CT image; Slice index 81

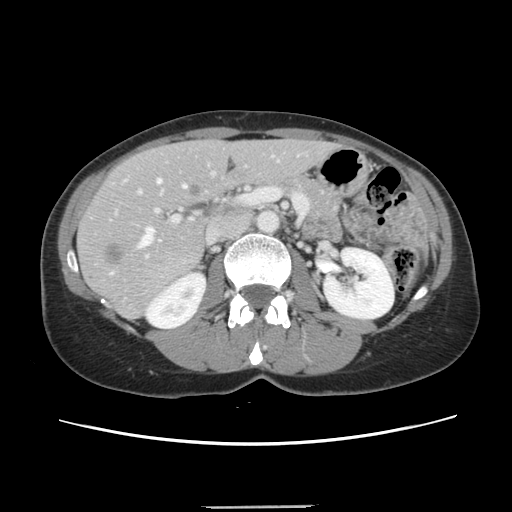

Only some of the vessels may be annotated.
The liver tumor is bounded by 105, 244, 123, 260. 11 hepatic vessel regions are bounded by 183, 185, 185, 187; 170, 215, 179, 222; 271, 155, 273, 156; 211, 171, 213, 174; 138, 190, 140, 192; 157, 178, 160, 182; 124, 179, 126, 180; 189, 218, 191, 219; 110, 272, 112, 273; 155, 208, 158, 211; 138, 227, 153, 246.